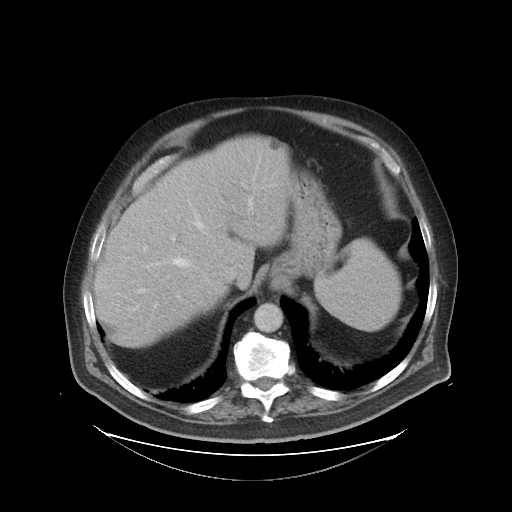 Liver; Computed tomography

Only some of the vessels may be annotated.
{
  "hepatic_vessel": [
    "bbox(248, 197, 252, 212)",
    "bbox(171, 258, 190, 266)",
    "bbox(187, 199, 206, 233)",
    "bbox(172, 237, 174, 239)",
    "bbox(270, 185, 273, 185)",
    "bbox(177, 294, 180, 299)",
    "bbox(139, 289, 144, 291)",
    "bbox(252, 155, 260, 188)"
  ]
}